Field of view 487 mm wide, 3.75 mm slice spacing | 512x512 | CT slice | Liver

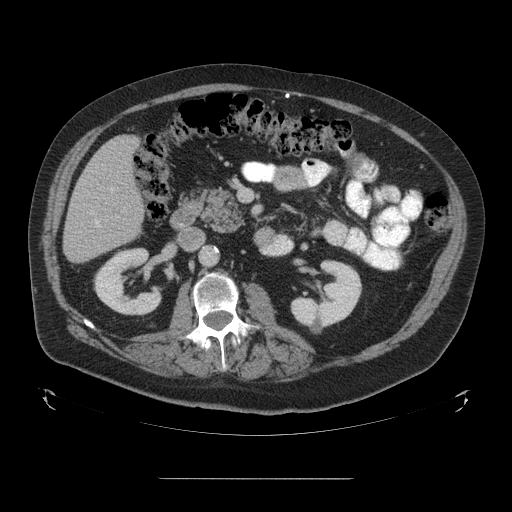
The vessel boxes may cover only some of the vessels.
hepatic_vessel:
  - l=108, t=186, r=114, b=192
  - l=89, t=205, r=100, b=227
  - l=115, t=215, r=119, b=218